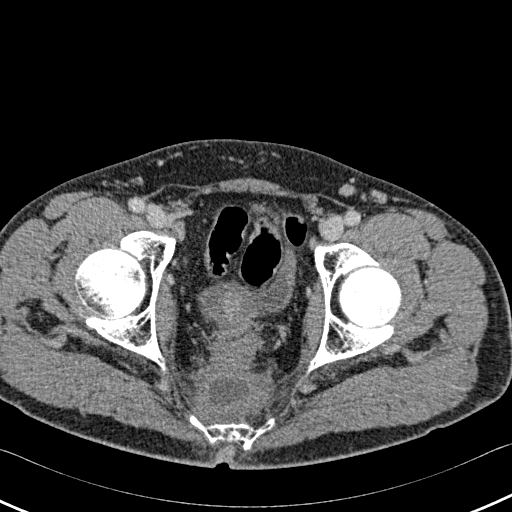
CT scan slice
<segmentation>
  <urinary_bladder>(199,249,296,322)</urinary_bladder>
  <bone>(309,243,402,371), (76,231,175,369), (190,415,274,449)</bone>
</segmentation>